CT; Liver 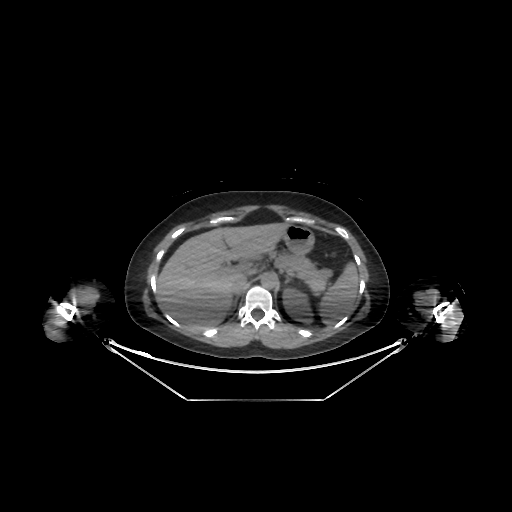
liver:
  - region(155, 223, 288, 336)
kidney:
  - region(282, 287, 315, 323)